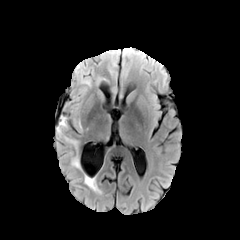
FLAIR MRI.
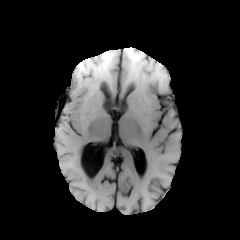
T1-weighted MR.
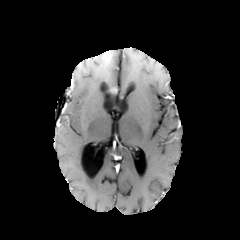
Post-contrast T1-weighted MR of the same slice.
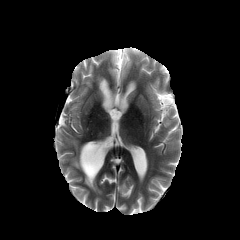
T2-weighted MRI.
Edema: left=56, top=116, right=66, bottom=132; left=84, top=175, right=97, bottom=190.